240x240 px, Slice 101 of 155
FLAIR MR image.
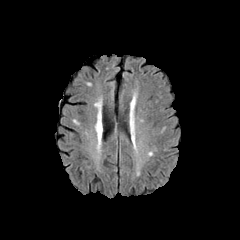
T1-weighted MR.
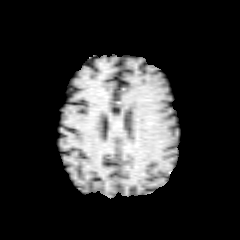
Post-contrast T1-weighted MR.
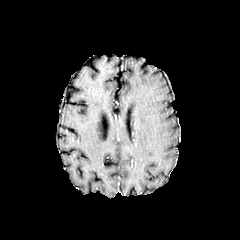
T2-weighted MR image.
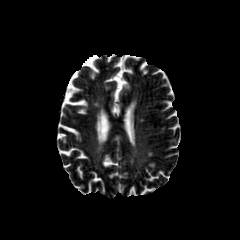
The edema is bounded by (x1=130, y1=101, x2=135, y2=133).